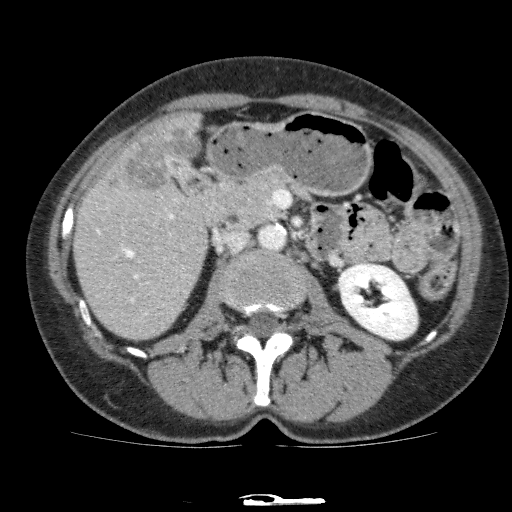

Liver; CT; 512x512 px

Liver: x1=73 y1=142 x2=208 y2=341, x1=152 y1=112 x2=203 y2=140.
Hepatic lesion: x1=104 y1=124 x2=201 y2=192.
Kidney: x1=339 y1=264 x2=416 y2=339.